FLAIR magnetic resonance.
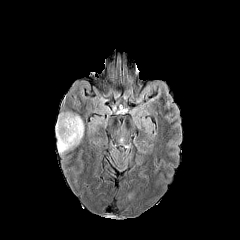
T1-weighted MR image.
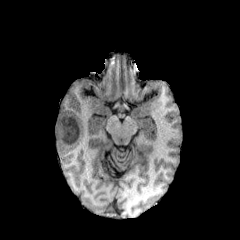
Post-contrast T1-weighted MR image.
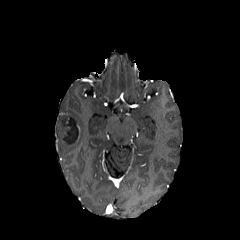
T2-weighted MR.
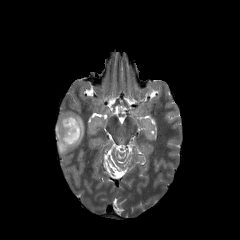
Head
Annotated regions:
• non-enhancing tumor core: box=[60, 112, 78, 145]
• edema: box=[56, 114, 84, 155]